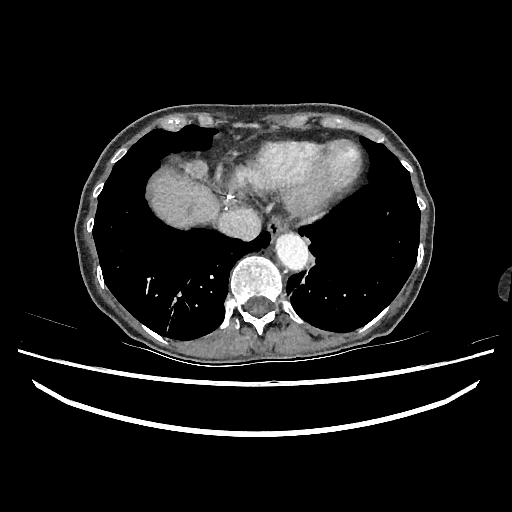
CT scan slice; Liver
The liver lies within 150 173 219 227.